CT slice

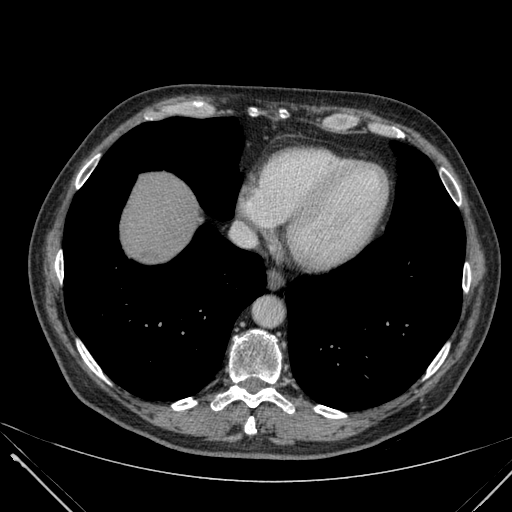

Liver = region(122, 173, 202, 262).